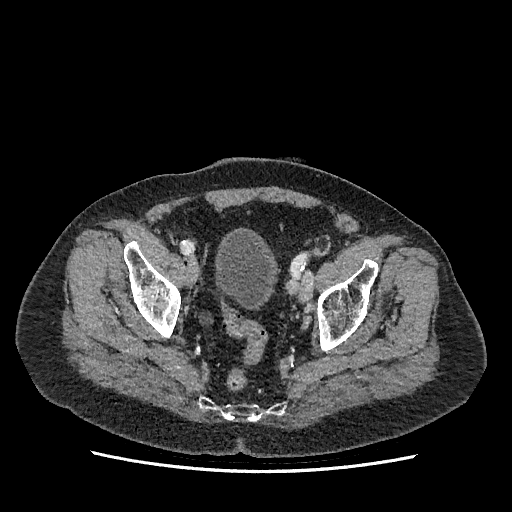
Pelvis | CT

urinary_bladder:
  - rect(215, 232, 272, 309)